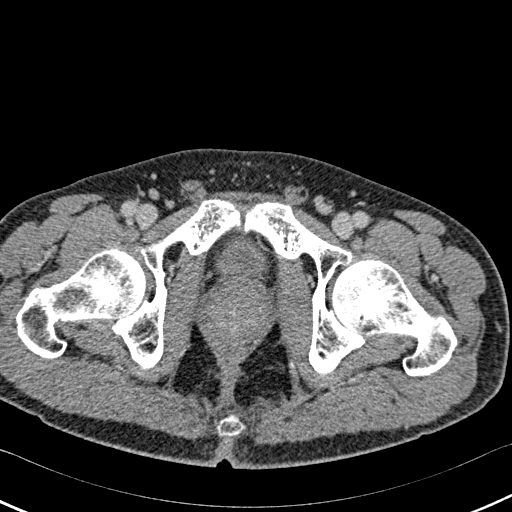
CT scan slice.

bone: [x1=16, y1=200, x2=456, y2=375], [x1=220, y1=415, x2=243, y2=435]